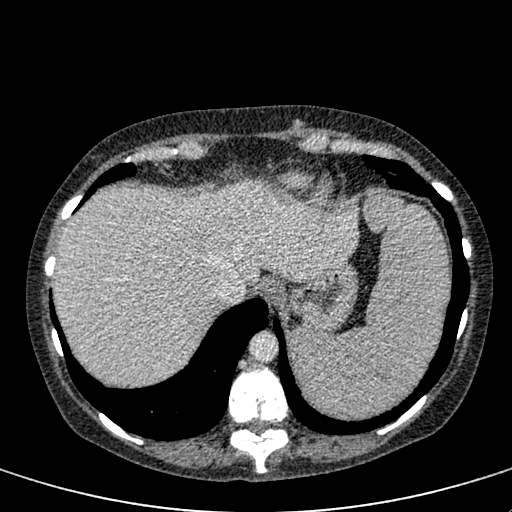

Computed tomography
The liver lies within bbox=[56, 181, 358, 386].